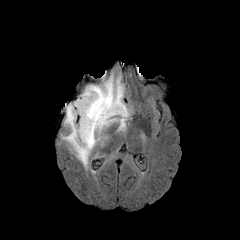
FLAIR magnetic resonance.
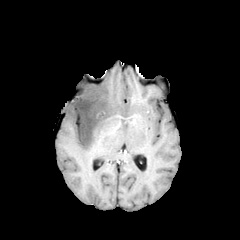
T1-weighted MRI.
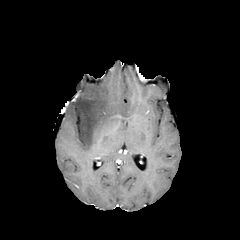
Same slice, post-contrast T1-weighted MRI.
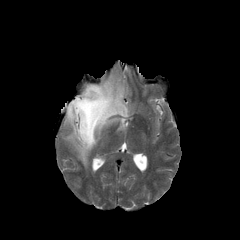
Same slice, T2-weighted magnetic resonance.
Non-enhancing tumor core at (65, 94, 110, 145).
Edema at (63, 75, 130, 168).